Field of view 240x240 mm; Brain
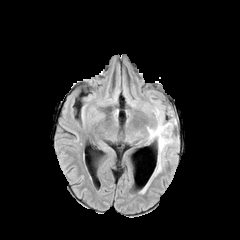
FLAIR MR.
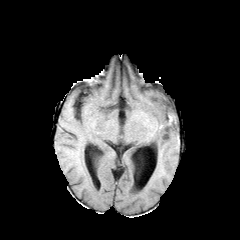
T1-weighted MR image.
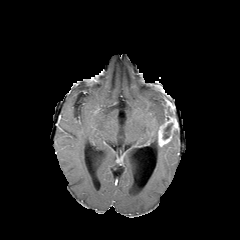
Post-contrast T1-weighted MR of the same slice.
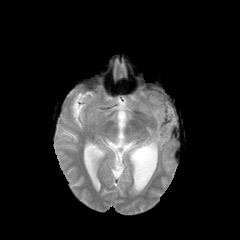
T2-weighted MRI.
2 non-enhancing tumor core regions are bounded by (left=163, top=110, right=172, bottom=123), (left=160, top=120, right=176, bottom=137). The enhancing tumor appears at (left=158, top=130, right=167, bottom=145). 2 edema regions are bounded by (left=147, top=101, right=175, bottom=176), (left=163, top=126, right=171, bottom=139).